FLAIR MR image.
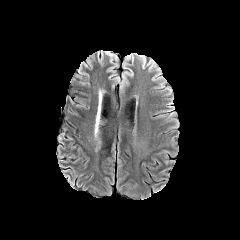
T1-weighted magnetic resonance.
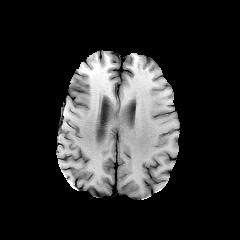
Post-contrast T1-weighted MR image.
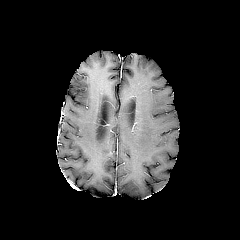
T2-weighted MRI.
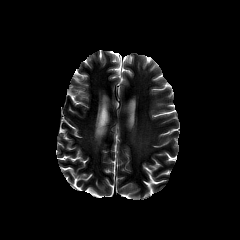
240x240
Findings:
- edema: (94, 110, 100, 135)